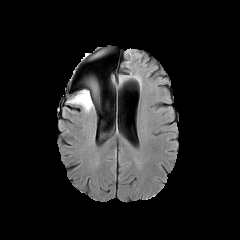
FLAIR MR image.
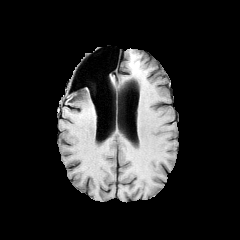
Same slice, T1-weighted MR.
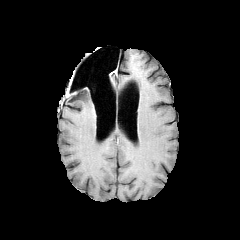
Post-contrast T1-weighted magnetic resonance of the same slice.
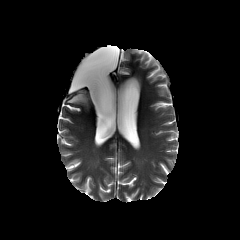
T2-weighted MRI.
Image size 240x240
Annotated regions:
* edema: l=67, t=89, r=95, b=113